FLAIR MRI.
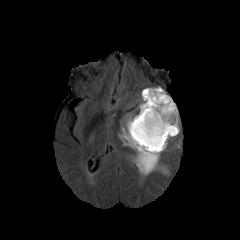
T1-weighted MR.
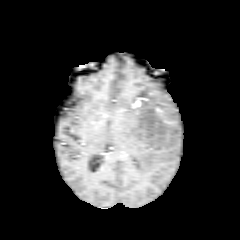
Post-contrast T1-weighted MRI.
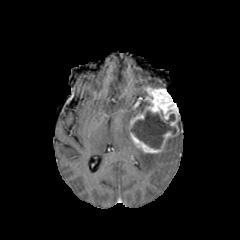
T2-weighted MR image.
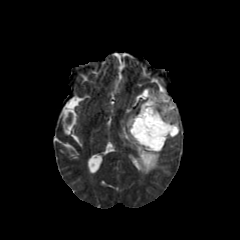
Head | 240x240 px
non-enhancing tumor core: [131,111,176,148] | edema: [122,115,170,175] | enhancing tumor: [128,87,179,153]